Computed tomography | 512x512

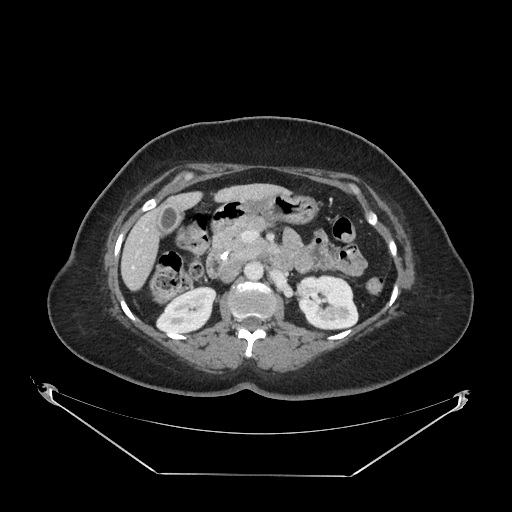

pancreas: (215,216,268,281)